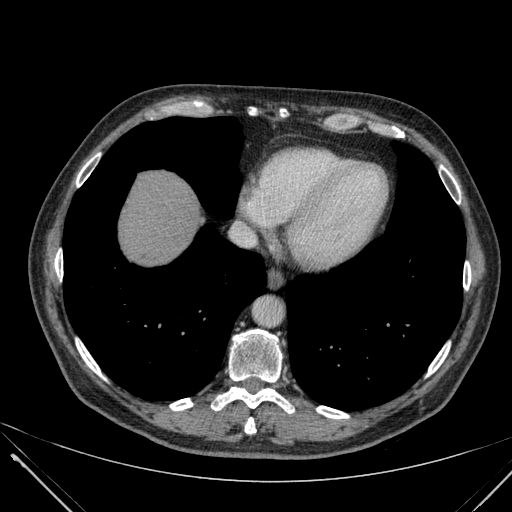
CT image
The liver is located at [119, 171, 204, 264].